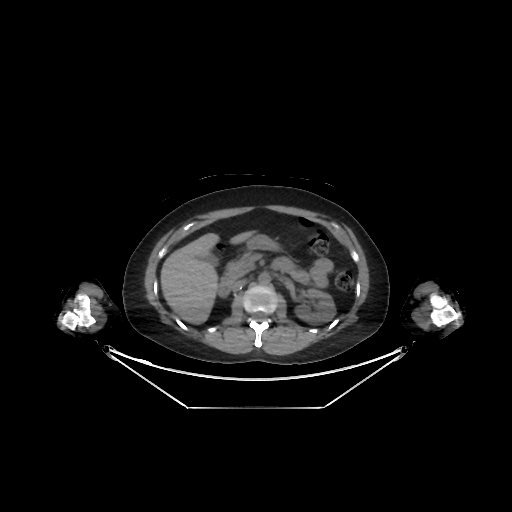 CT
<segmentation>
  <kidney>[295,287,335,324]</kidney>
  <liver>[161,233,220,323], [231,231,254,243]</liver>
</segmentation>